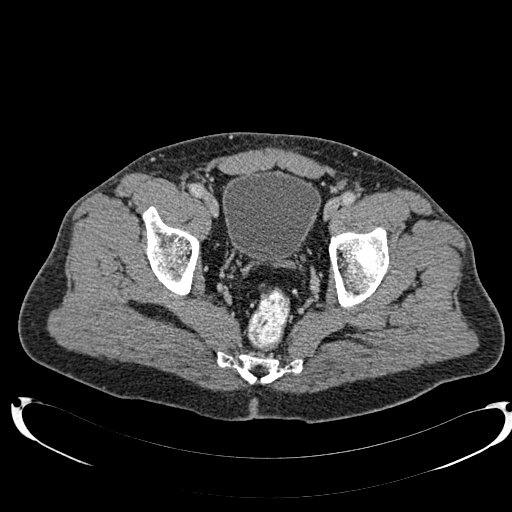 CT image. Image size 512x512. Lower abdomen.

The urinary bladder is located at [222, 169, 320, 265].